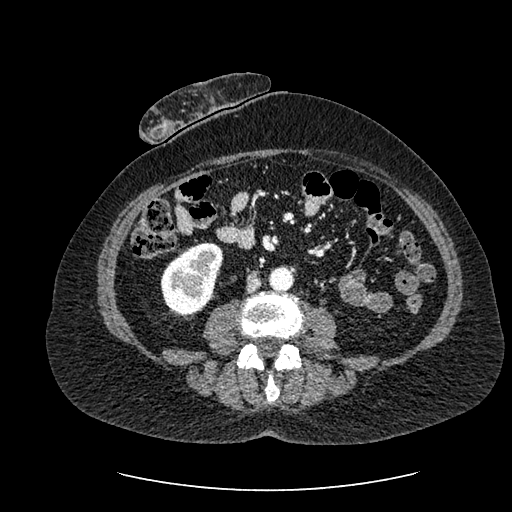 CT slice, 512x512 px
The kidney appears at [x1=161, y1=243, x2=222, y2=314].